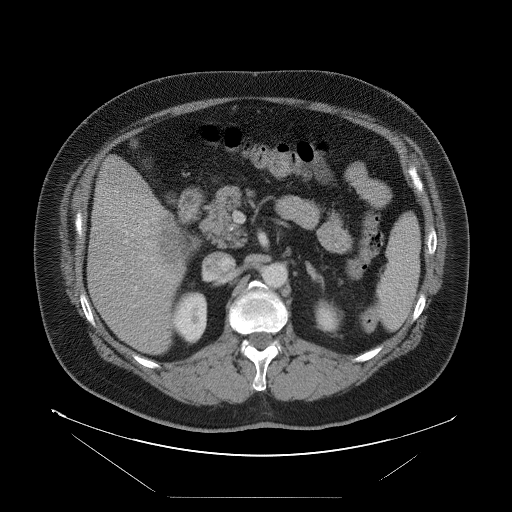
CT; 512x512; Liver
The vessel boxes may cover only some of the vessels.
liver_tumor:
  - left=160, top=217, right=196, bottom=267
hepatic_vessel:
  - left=159, top=271, right=162, bottom=275
  - left=138, top=256, right=144, bottom=258
  - left=149, top=230, right=153, bottom=233
  - left=151, top=257, right=153, bottom=260
  - left=143, top=220, right=147, bottom=223
  - left=122, top=221, right=128, bottom=234
  - left=133, top=286, right=136, bottom=293
  - left=173, top=275, right=174, bottom=276
  - left=130, top=234, right=132, bottom=235
  - left=133, top=305, right=135, bottom=307
  - left=152, top=218, right=156, bottom=220
  - left=124, top=239, right=127, bottom=242